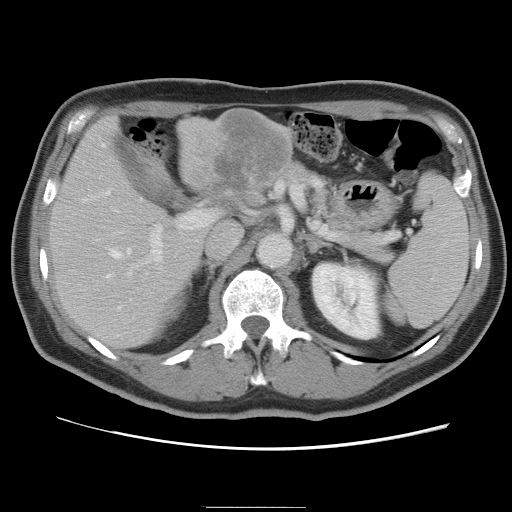 Abdomen | CT image
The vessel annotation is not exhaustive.
Liver tumor: bounding box 214, 113, 282, 199.
Hepatic vessel: bounding box 127, 248, 130, 252; 106, 273, 110, 277; 103, 189, 109, 194; 110, 248, 120, 257; 177, 210, 212, 228; 117, 306, 120, 309; 114, 209, 116, 210; 145, 224, 161, 261; 102, 143, 104, 145; 127, 271, 131, 275; 81, 197, 87, 201.